FLAIR MRI.
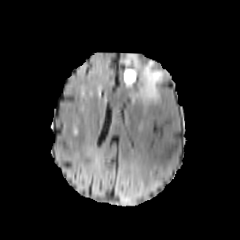
T1-weighted magnetic resonance.
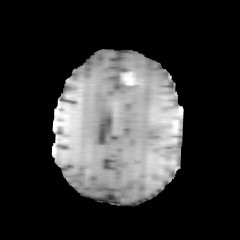
Post-contrast T1-weighted MR image.
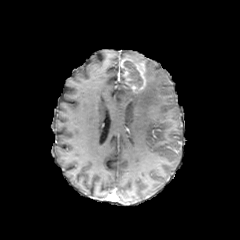
T2-weighted MR image.
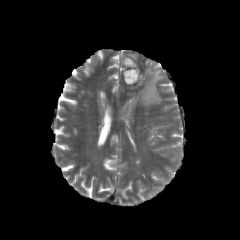
Brain
non-enhancing_tumor_core:
  - <box>123,60,143,88</box>
edema:
  - <box>126,54,141,62</box>
  - <box>127,60,165,106</box>
enhancing_tumor:
  - <box>121,57,146,92</box>